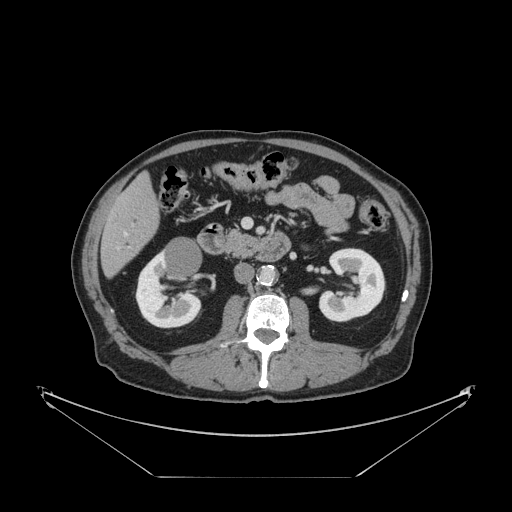 CT scan slice
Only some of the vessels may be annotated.
Hepatic vessel = box(124, 232, 126, 235).